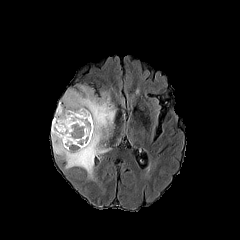
FLAIR MR.
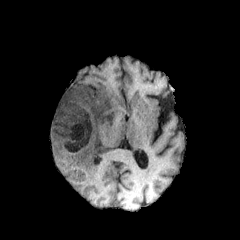
T1-weighted MR of the same slice.
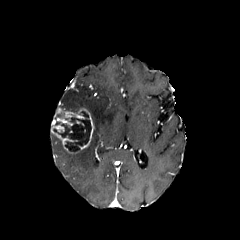
Post-contrast T1-weighted MR.
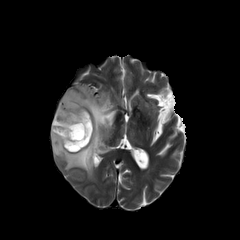
T2-weighted MRI.
240x240 px | Brain
Edema — left=50, top=84, right=117, bottom=181.
Non-enhancing tumor core — left=52, top=117, right=91, bottom=151.
Enhancing tumor — left=51, top=107, right=94, bottom=153.